FLAIR MRI.
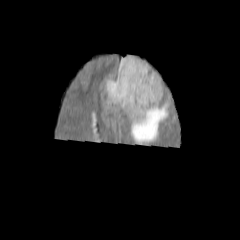
T1-weighted magnetic resonance.
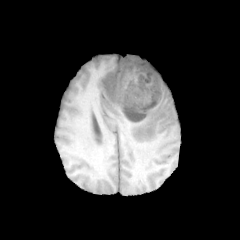
Post-contrast T1-weighted MRI.
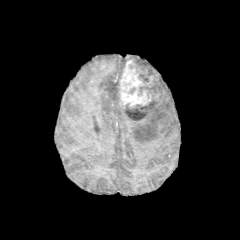
T2-weighted MR.
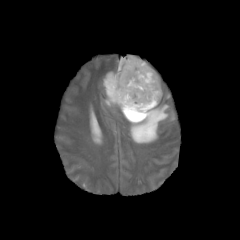
Head.
2 edema regions are located at (left=102, top=54, right=141, bottom=106), (left=121, top=88, right=169, bottom=142). 2 non-enhancing tumor core regions are bounded by (left=124, top=56, right=162, bottom=120), (left=106, top=82, right=120, bottom=101). The enhancing tumor is at (left=118, top=59, right=155, bottom=107).